Liver. Slice index 35. CT slice. Image size 512x512.
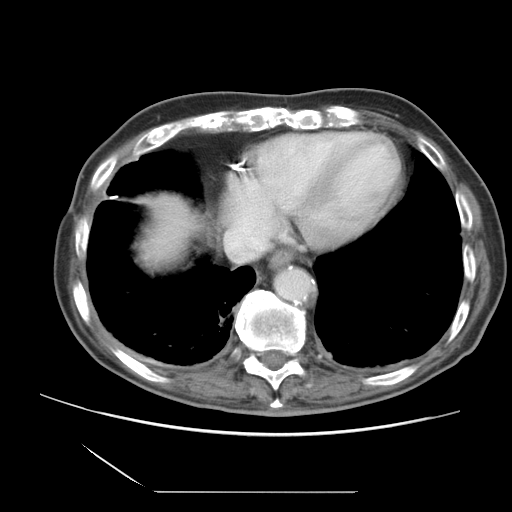 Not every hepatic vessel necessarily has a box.
Findings:
• hepatic vessel: 227,207,265,263